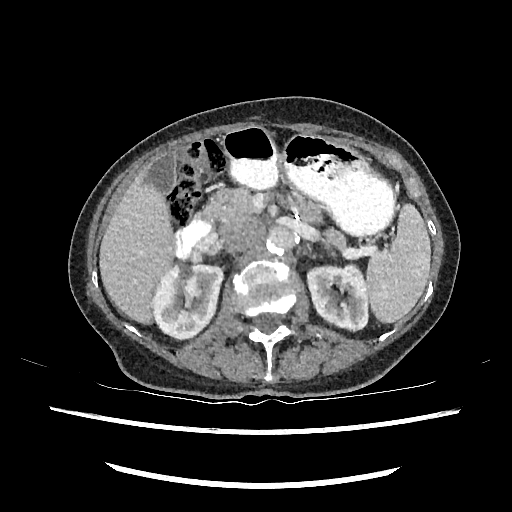 CT slice
• kidney: (left=308, top=266, right=367, bottom=328), (left=153, top=265, right=222, bottom=338)
• liver: (left=100, top=172, right=175, bottom=321)